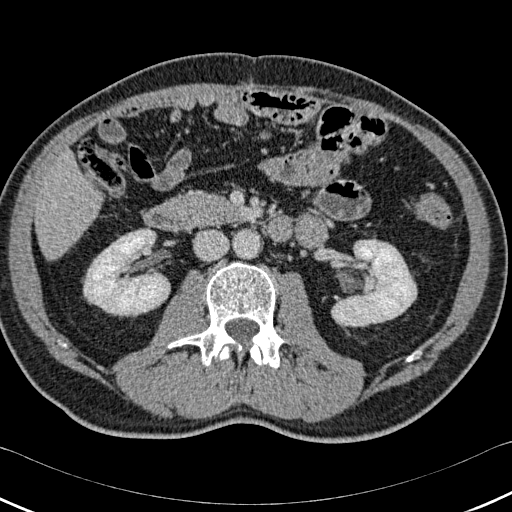

CT scan slice
bone: x1=407 y1=352 x2=419 y2=361, x1=168 y1=262 x2=285 y2=368 | kidney: x1=84 y1=230 x2=169 y2=314, x1=332 y1=240 x2=416 y2=325 | liver: x1=35 y1=154 x2=103 y2=258